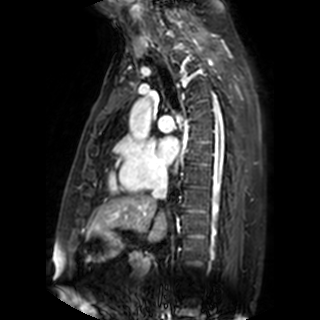
MRI
left atrium: 157 137 177 162